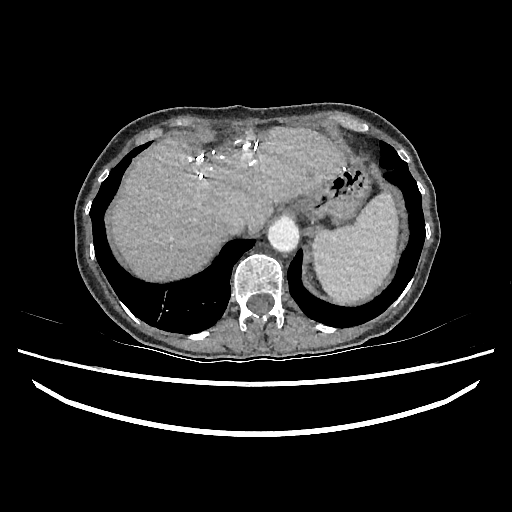 CT image. Abdomen. Segmented structures:
• liver: box(112, 127, 341, 280)